Slice 60 of 155
FLAIR MRI.
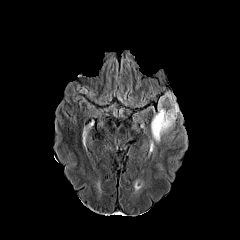
T1-weighted MR image.
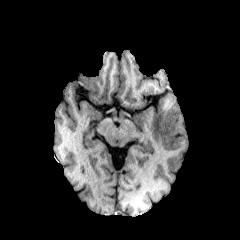
Post-contrast T1-weighted magnetic resonance.
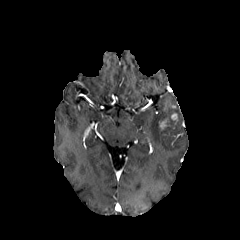
T2-weighted MR.
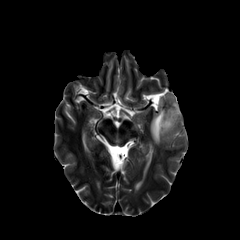
* enhancing tumor: box=[159, 118, 170, 134]
* edema: box=[150, 93, 179, 144]; box=[178, 115, 185, 131]